Pelvis; CT

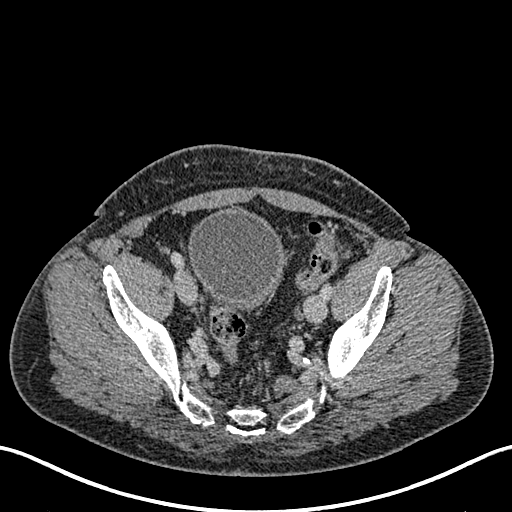

{
  "urinary_bladder": [
    "189 212 287 312"
  ]
}